Field of view 400 mm wide, 0.70 mm slice spacing; Slice 583 of 629; CT scan slice; Image size 512x512 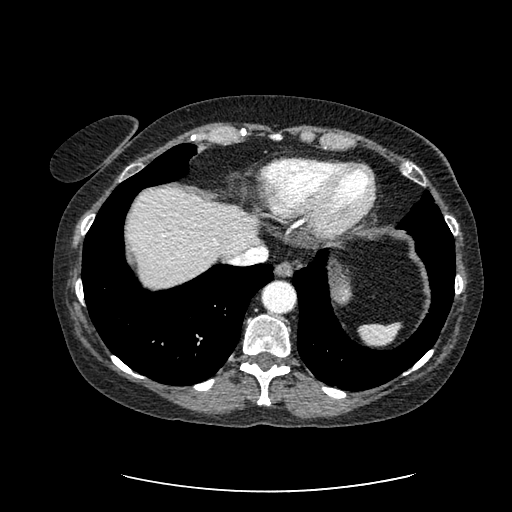 The liver is located at [127, 188, 260, 286].